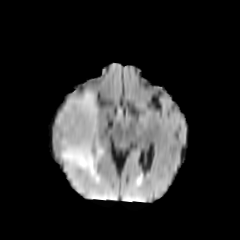
FLAIR MRI.
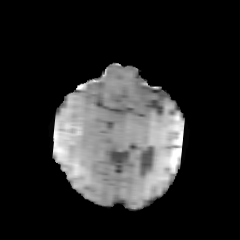
T1-weighted magnetic resonance.
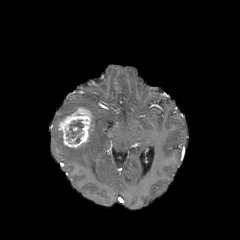
Same slice, post-contrast T1-weighted MRI.
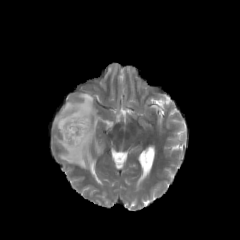
T2-weighted MR.
Brain
enhancing tumor: 58,107,93,147 | non-enhancing tumor core: 66,119,84,138 | edema: 53,92,102,180